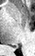

35x56 px; Medial temporal lobe; MR
{
  "posterior_hippocampus": [
    "rect(11, 46, 17, 47)"
  ]
}